Field of view 240 mm wide, 1.00 mm slice spacing.
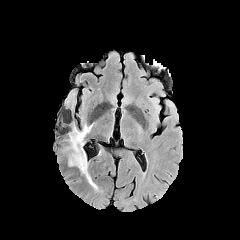
FLAIR magnetic resonance.
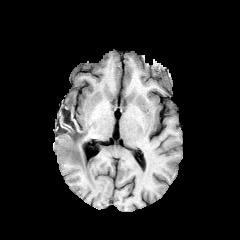
T1-weighted MRI.
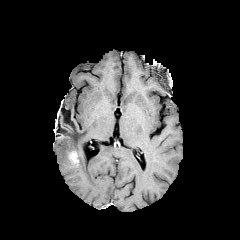
Post-contrast T1-weighted MR image of the same slice.
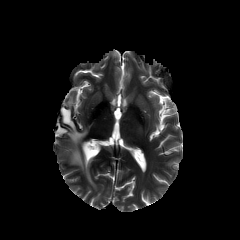
T2-weighted MRI.
* enhancing tumor: [70,150,79,165]
* edema: [67,93,74,104], [62,123,97,189]